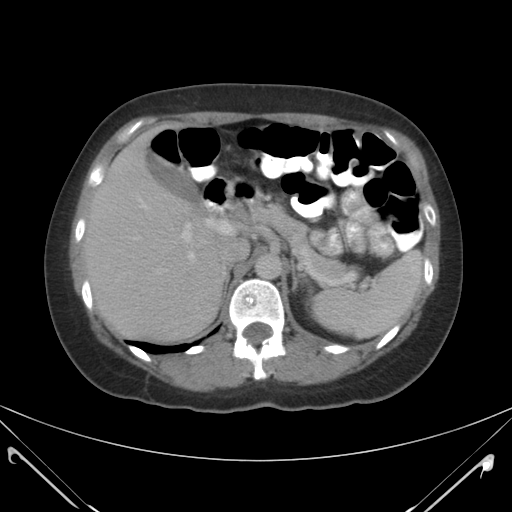 CT image

spleen:
  - (312, 250, 424, 337)